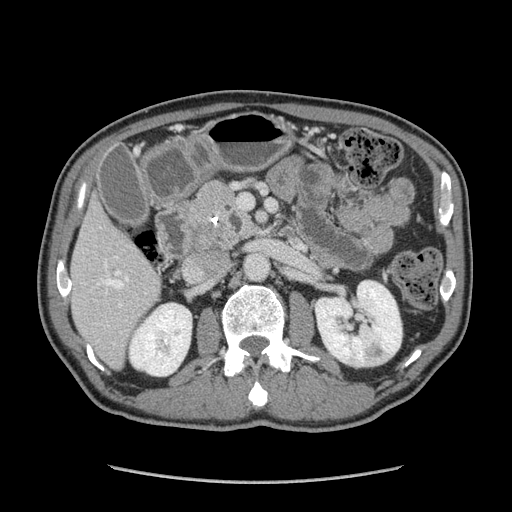

Abdomen; CT scan slice

Pancreas = {"x1": 183, "y1": 181, "x2": 256, "y2": 252}.